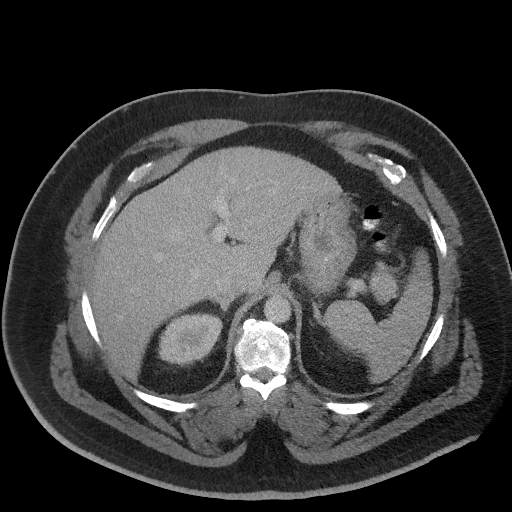

CT scan slice
Pancreas: bounding box box=[371, 264, 397, 301].
Pancreatic tumor: bounding box box=[373, 273, 394, 302].